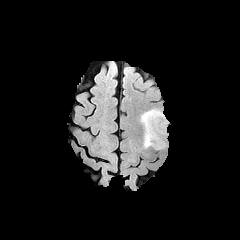
FLAIR MR image.
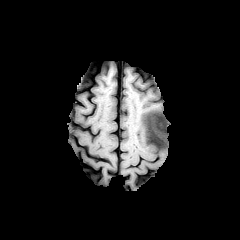
T1-weighted MR image.
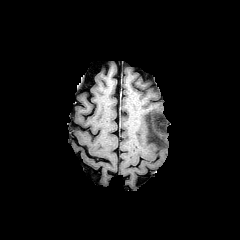
Post-contrast T1-weighted MR image.
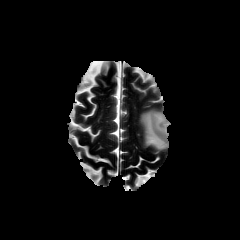
T2-weighted magnetic resonance.
Head
* edema: (140,108,168,150)
* non-enhancing tumor core: (142,110,154,142)